FLAIR MRI.
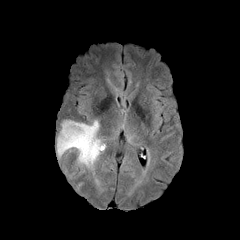
T1-weighted magnetic resonance.
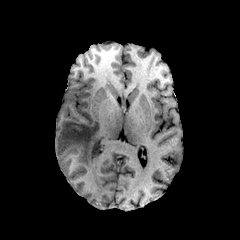
Post-contrast T1-weighted MR.
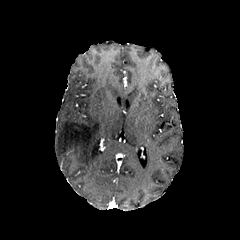
T2-weighted MR.
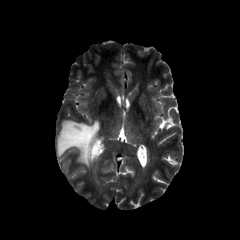
Brain
The edema is at bbox(57, 120, 103, 174).